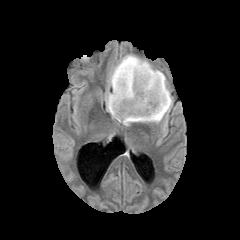
FLAIR MRI.
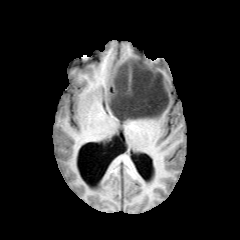
T1-weighted MR image.
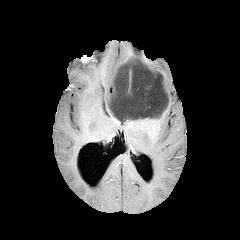
Post-contrast T1-weighted MRI of the same slice.
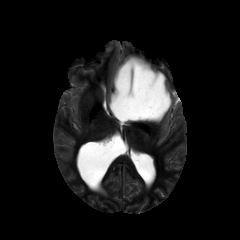
T2-weighted magnetic resonance.
Brain.
Findings:
- non-enhancing tumor core: (left=110, top=58, right=169, bottom=122)
- edema: (left=103, top=53, right=173, bottom=127)